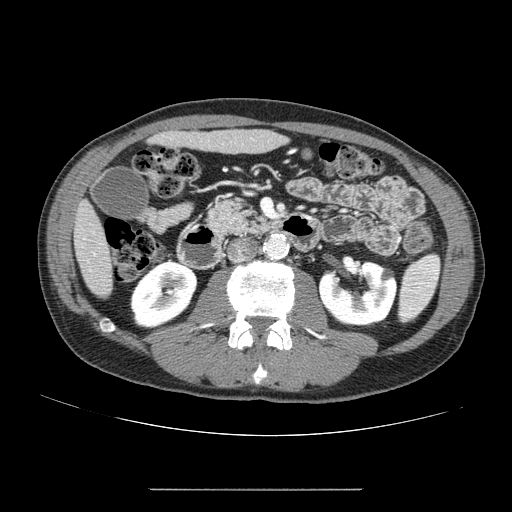
CT; Abdomen
<segmentation>
  <pancreas>bbox(207, 199, 275, 237)</pancreas>
</segmentation>